240x240 px; Head
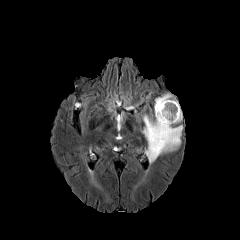
FLAIR MR image.
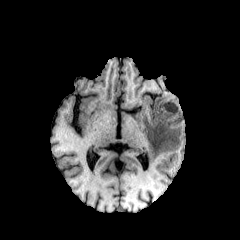
Same slice, T1-weighted MRI.
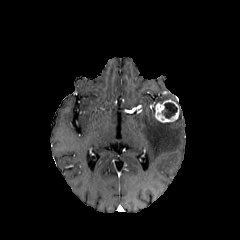
Post-contrast T1-weighted MRI.
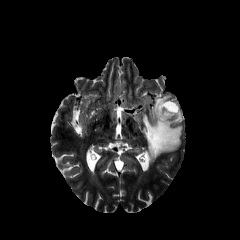
T2-weighted MR of the same slice.
Enhancing tumor at <box>155,99,179,123</box>.
Edema at <box>141,110,183,165</box>, <box>155,92,173,103</box>.
Non-enhancing tumor core at <box>163,102,177,118</box>.